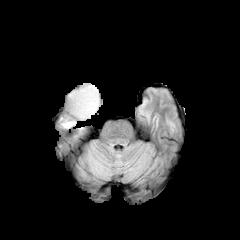
FLAIR MR.
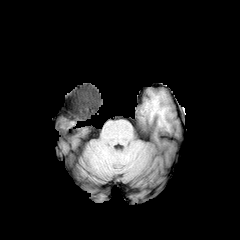
T1-weighted MR image.
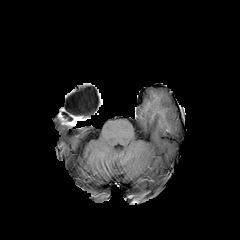
Same slice, post-contrast T1-weighted MRI.
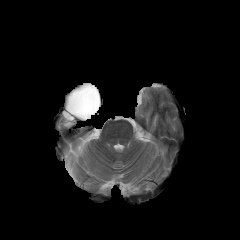
T2-weighted MRI.
240x240 px, Head
The non-enhancing tumor core is located at left=63, top=83, right=100, bottom=121. The enhancing tumor is at left=62, top=114, right=88, bottom=125.